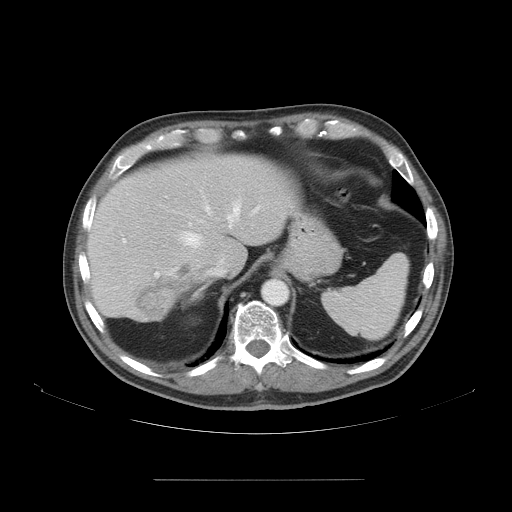
Computed tomography; Liver
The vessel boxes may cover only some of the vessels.
liver_tumor:
  - [130, 263, 197, 316]
hepatic_vessel:
  - [220, 259, 222, 264]
  - [122, 240, 125, 242]
  - [188, 222, 191, 226]
  - [178, 230, 202, 249]
  - [226, 196, 240, 228]
  - [155, 273, 158, 275]
  - [219, 272, 222, 275]
  - [252, 208, 257, 213]
  - [205, 207, 209, 212]